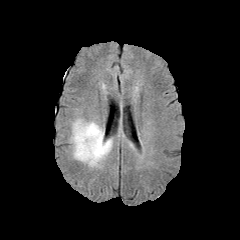
FLAIR MR image.
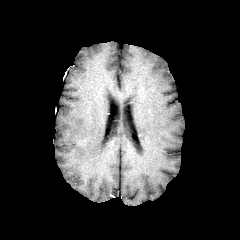
T1-weighted magnetic resonance of the same slice.
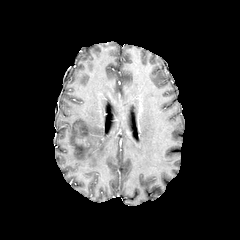
Post-contrast T1-weighted magnetic resonance.
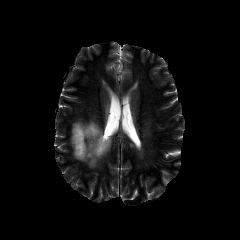
Same slice, T2-weighted MR image.
Brain | 240x240
The edema appears at left=69, top=117, right=113, bottom=168.